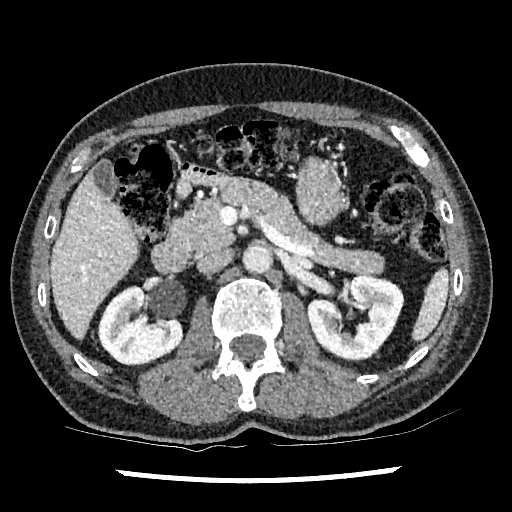

CT image | Image size 512x512
* liver: 51, 169, 137, 339
* kidney: 308, 276, 402, 358; 99, 288, 181, 363